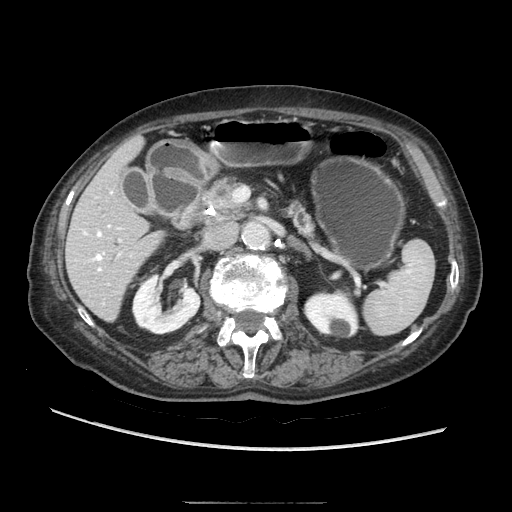
CT
pancreas:
  - rect(290, 200, 314, 241)
  - rect(206, 177, 248, 213)
pancreatic_tumor:
  - rect(214, 195, 232, 208)